Image size 512x512; CT image; Slice 58 of 114; Liver 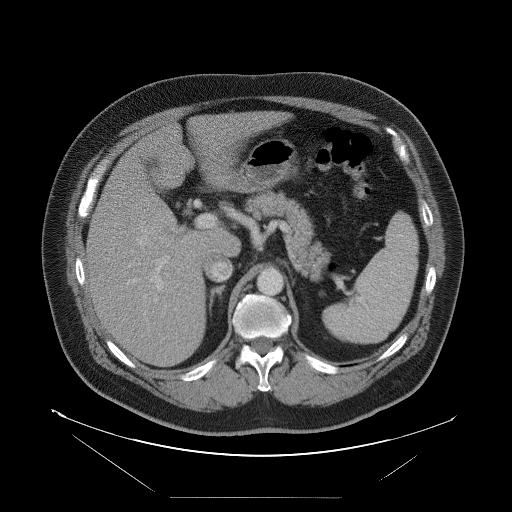
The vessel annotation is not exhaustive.
<segmentation>
  <hepatic_vessel>140:227:146:231, 143:294:146:297, 137:235:146:244, 174:307:176:309, 156:255:169:271, 163:307:165:310, 166:244:168:245, 127:278:137:284, 115:223:116:225, 150:277:163:290, 161:238:166:241</hepatic_vessel>
</segmentation>